Head; 240x240 px; Image width 240 mm
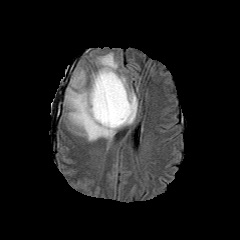
FLAIR MR.
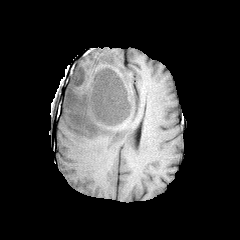
T1-weighted MR image of the same slice.
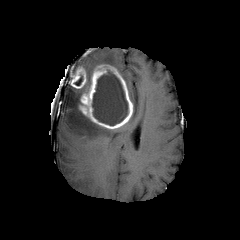
Post-contrast T1-weighted MR image.
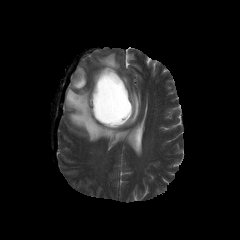
T2-weighted MR image of the same slice.
The non-enhancing tumor core appears at <bbox>92, 72, 128, 125</bbox>. 2 edema regions appear at <bbox>95, 52, 118, 68</bbox>, <bbox>63, 73, 137, 149</bbox>. 2 enhancing tumor regions are located at <bbox>70, 65, 87, 88</bbox>, <bbox>78, 65, 133, 129</bbox>.